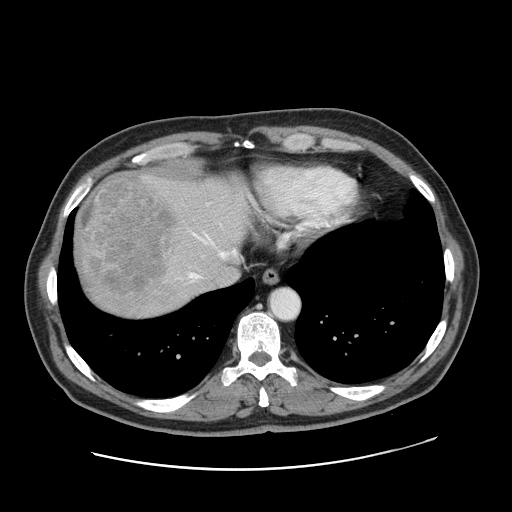 CT slice.
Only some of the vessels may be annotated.
Segmented structures:
- hepatic vessel: rect(234, 274, 237, 278); rect(237, 258, 241, 262); rect(218, 248, 237, 257); rect(189, 230, 212, 243)
- liver tumor: rect(77, 175, 173, 295)